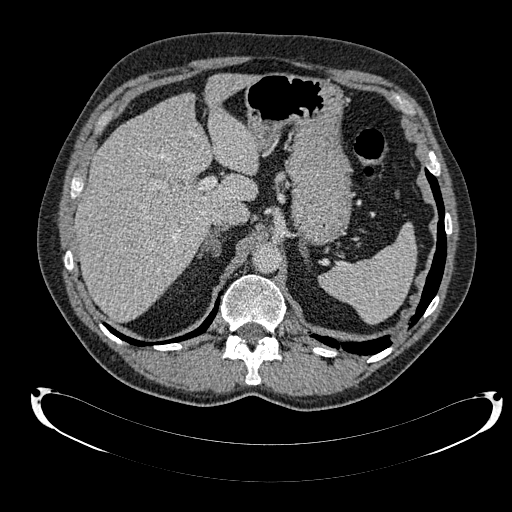

CT scan slice
Liver at 76:93:256:320, 206:74:257:173.